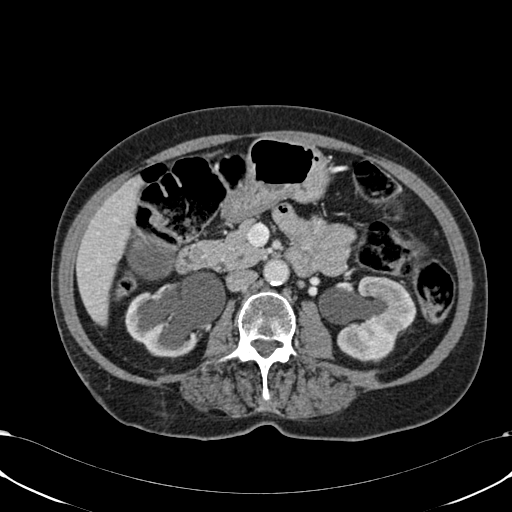
CT
The liver is at x1=76 y1=181 x2=138 y2=322. 2 kidney regions are located at x1=126 y1=291 x2=226 y2=356, x1=337 y1=277 x2=415 y2=360.